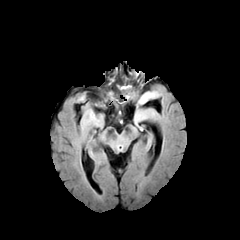
FLAIR MRI.
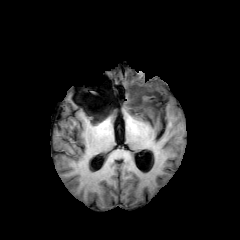
T1-weighted MR image.
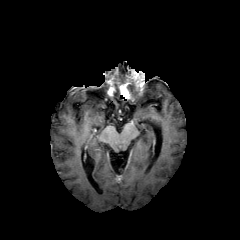
Post-contrast T1-weighted magnetic resonance.
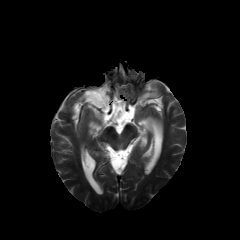
T2-weighted MR image.
240x240 px | Brain
The non-enhancing tumor core is bounded by (left=121, top=82, right=143, bottom=103). The edema appears at (left=133, top=90, right=161, bottom=130).